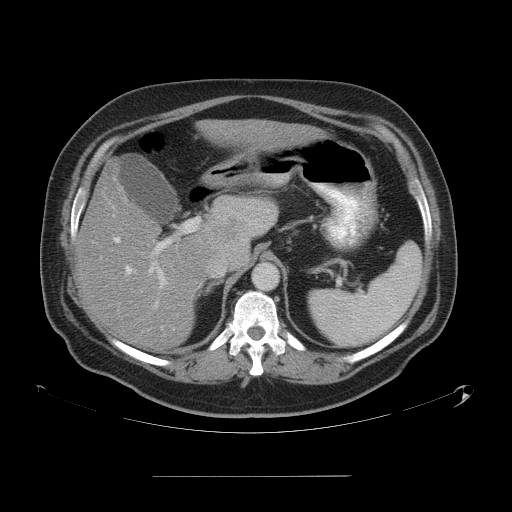
CT image, 512x512 px

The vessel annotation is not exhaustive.
Hepatic vessel: bounding box [x1=114, y1=237, x2=119, y2=242], [x1=113, y1=215, x2=114, y2=216], [x1=213, y1=206, x2=217, y2=213], [x1=149, y1=267, x2=153, y2=272], [x1=161, y1=326, x2=162, y2=328], [x1=158, y1=276, x2=166, y2=287], [x1=205, y1=226, x2=208, y2=229], [x1=193, y1=227, x2=197, y2=230], [x1=153, y1=303, x2=157, y2=307], [x1=126, y1=266, x2=136, y2=273].
Liver tumor: bounding box [x1=215, y1=215, x2=238, y2=241].